Slice 66/247 | CT scan slice
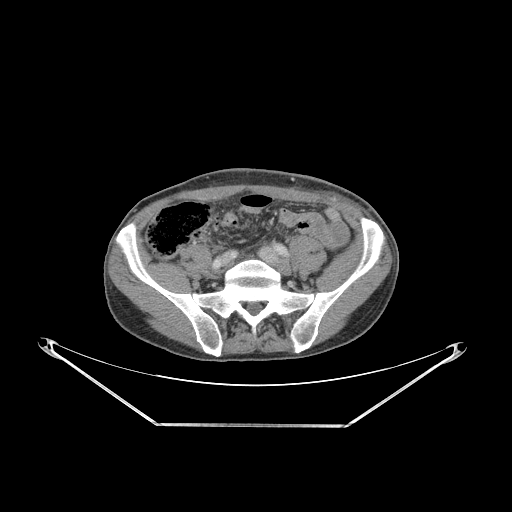

bone: 117,218,383,355